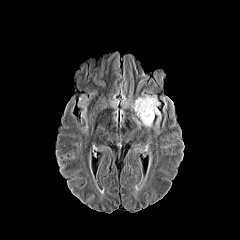
FLAIR MR.
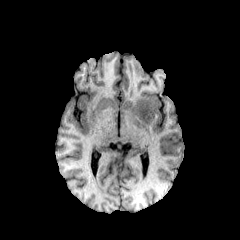
T1-weighted magnetic resonance of the same slice.
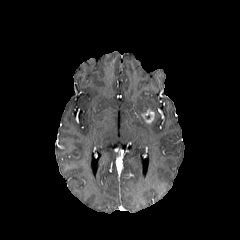
Same slice, post-contrast T1-weighted magnetic resonance.
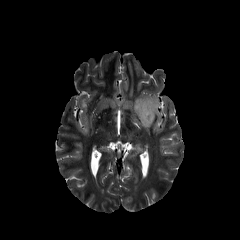
T2-weighted MRI of the same slice.
{"enhancing_tumor": ["<box>142,108,153,123</box>"], "edema": ["<box>131,91,160,130</box>"]}